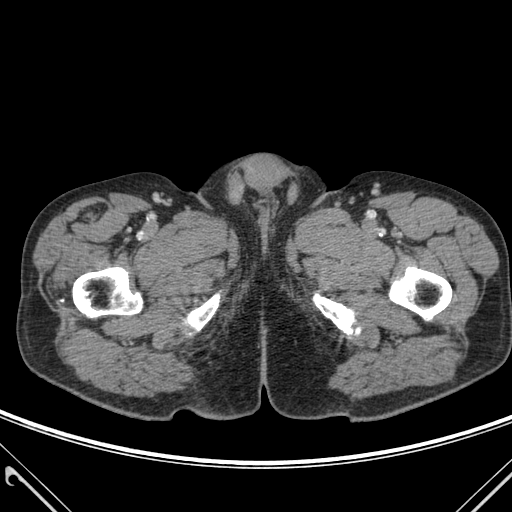
CT image
4 bone regions are bounded by [313,294,355,334], [389,267,451,319], [73,267,142,317], [184,294,219,330].